FLAIR MR.
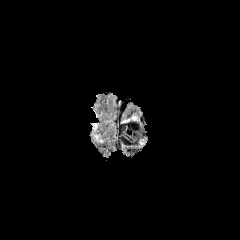
T1-weighted MRI.
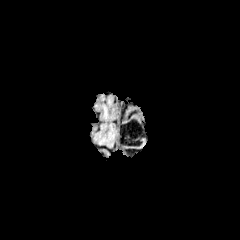
Post-contrast T1-weighted MR image.
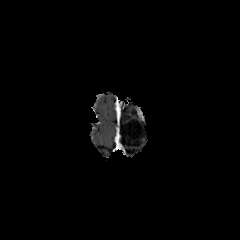
T2-weighted MRI.
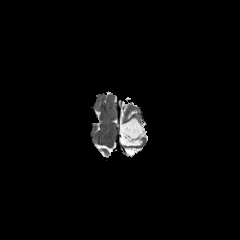
Image size 240x240. Brain.
edema: (left=94, top=133, right=102, bottom=143)